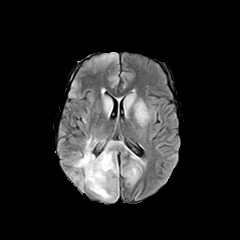
FLAIR MR.
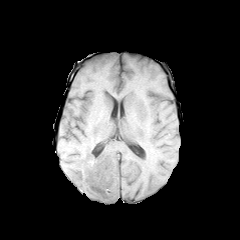
Same slice, T1-weighted MR image.
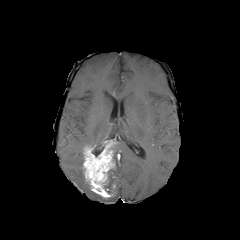
Post-contrast T1-weighted MR of the same slice.
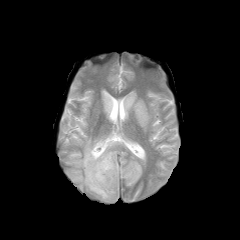
T2-weighted MR image of the same slice.
Brain, 240x240 px
Enhancing tumor at l=83, t=140, r=115, b=197.
Non-enhancing tumor core at l=88, t=142, r=104, b=156; l=104, t=146, r=115, b=197.
Edema at l=83, t=136, r=101, b=146; l=104, t=98, r=111, b=111; l=70, t=152, r=89, b=191; l=124, t=94, r=148, b=123; l=90, t=191, r=117, b=201; l=108, t=140, r=119, b=189.